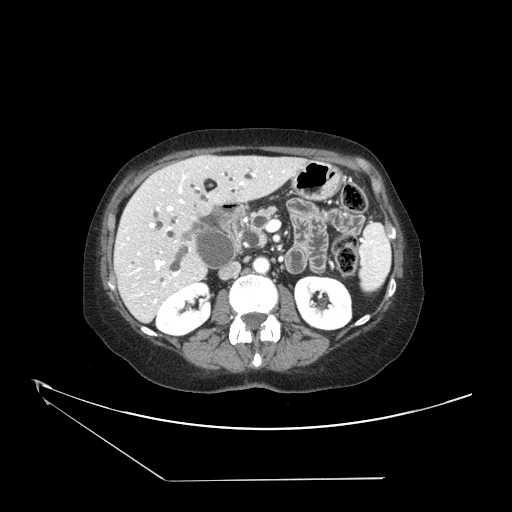 CT image
pancreas:
  - <box>271,236,286,271</box>
  - <box>251,207,276,231</box>